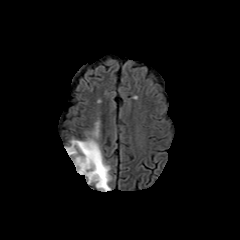
FLAIR MR image.
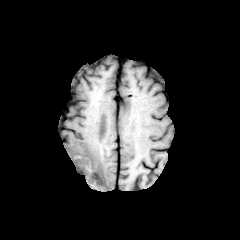
T1-weighted MR image.
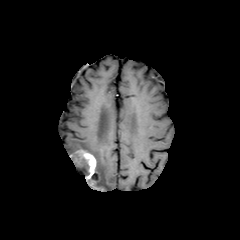
Same slice, post-contrast T1-weighted MRI.
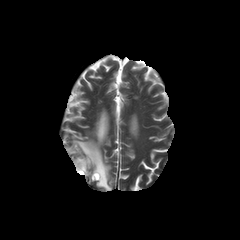
T2-weighted magnetic resonance.
Head, 240x240 px
The enhancing tumor lies within [78, 150, 95, 178]. 2 non-enhancing tumor core regions are located at [73, 151, 89, 176], [91, 154, 98, 179]. The edema is located at [66, 137, 111, 190].